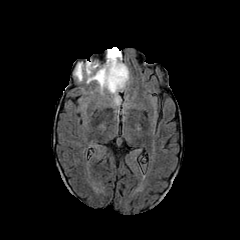
FLAIR MR.
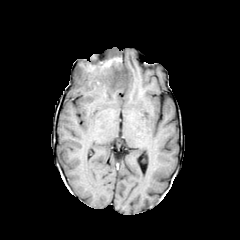
T1-weighted magnetic resonance.
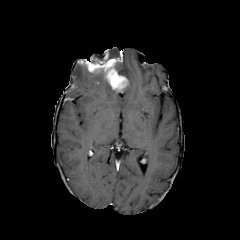
Post-contrast T1-weighted magnetic resonance of the same slice.
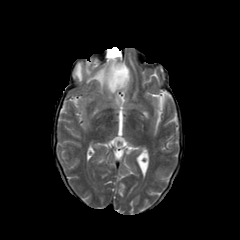
T2-weighted magnetic resonance of the same slice.
enhancing_tumor:
  - [78,50,128,91]
edema:
  - [74,64,122,108]
  - [116,61,131,83]
non-enhancing_tumor_core:
  - [92,52,105,62]
  - [107,47,119,59]
  - [115,66,128,78]
  - [88,69,107,83]